Liver; CT scan slice; 512x512 px 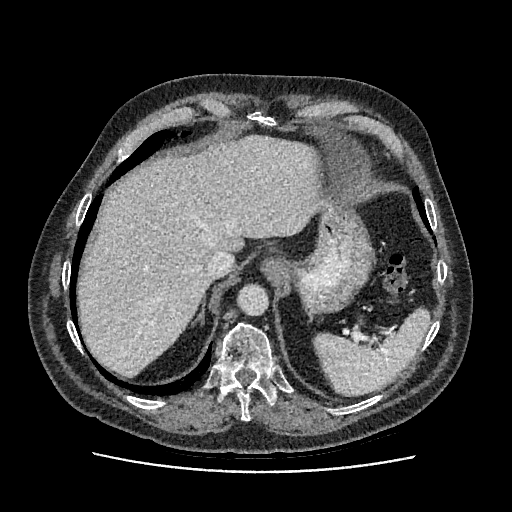 liver:
  - left=78, top=136, right=320, bottom=376